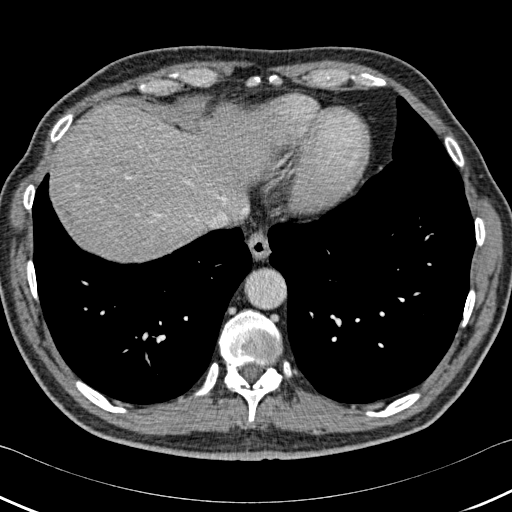

CT; Abdomen

The liver lies within (50, 104, 279, 261). 2 lung regions are located at (267, 95, 475, 403), (32, 173, 259, 404). 13 bone regions appear at (76, 381, 125, 412), (284, 362, 291, 376), (248, 77, 259, 84), (219, 310, 281, 421), (462, 290, 474, 326), (51, 114, 72, 141), (445, 137, 463, 166), (366, 393, 419, 416), (475, 218, 485, 245), (195, 363, 217, 395), (23, 185, 34, 209), (269, 75, 278, 82), (27, 261, 36, 298).